CT

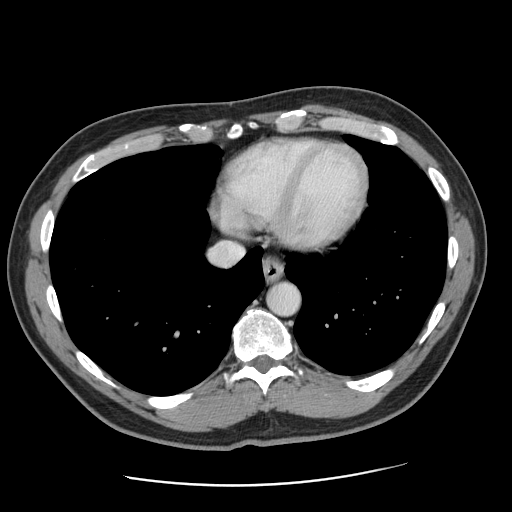
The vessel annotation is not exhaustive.
<segmentation>
  <hepatic_vessel>209, 244, 237, 265; 235, 244, 239, 245</hepatic_vessel>
</segmentation>